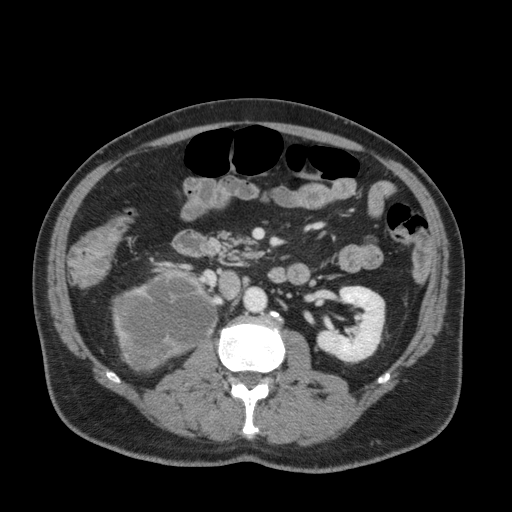
Abdomen, Computed tomography
The kidney appears at <box>318,287,383,360</box>.